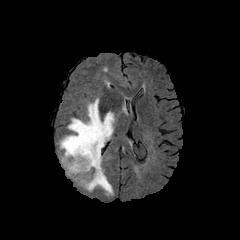
FLAIR MR image.
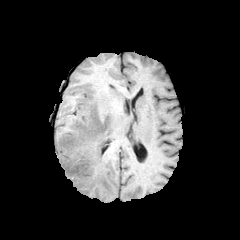
Same slice, T1-weighted MR image.
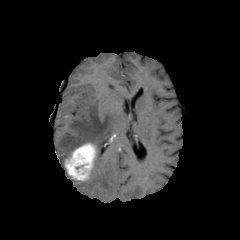
Post-contrast T1-weighted MR.
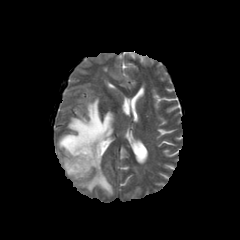
T2-weighted MRI of the same slice.
Edema at x1=57, y1=98, x2=114, y2=195.
Enhancing tumor at x1=64, y1=143, x2=98, y2=182.